CT scan slice | Abdomen | Slice 228/696 | Field of view 339x339 mm
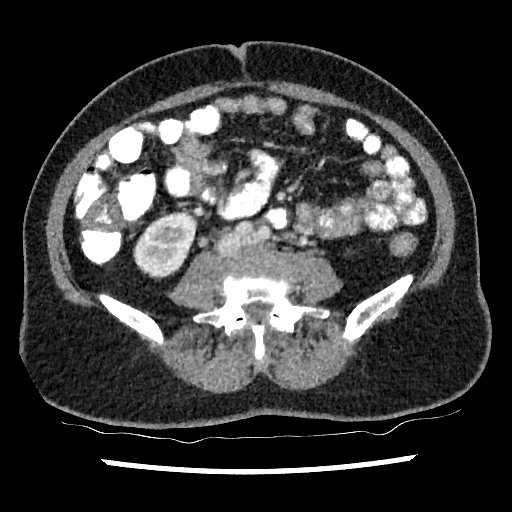
Kidney: box=[135, 214, 194, 275].